Brain | Field of view 240 mm wide, 1.00 mm slice spacing | Slice 41/155
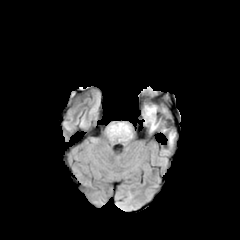
FLAIR MRI.
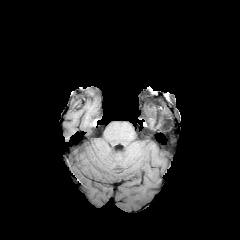
T1-weighted MR.
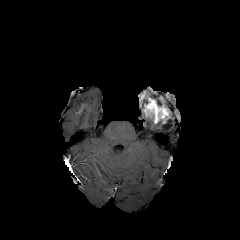
Post-contrast T1-weighted MR image of the same slice.
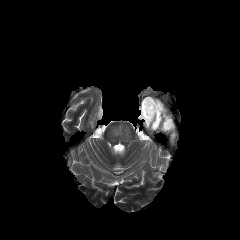
Same slice, T2-weighted magnetic resonance.
2 edema regions are located at <bbox>162, 122, 169, 131</bbox>, <bbox>168, 130, 175, 141</bbox>. The enhancing tumor lies within <bbox>142, 100, 168, 124</bbox>.